CT image; Field of view 380 mm wide, 2.50 mm slice spacing

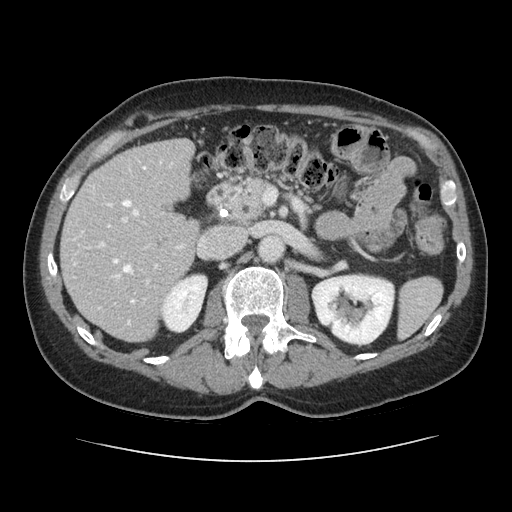
The pancreas is at (left=227, top=180, right=266, bottom=221).